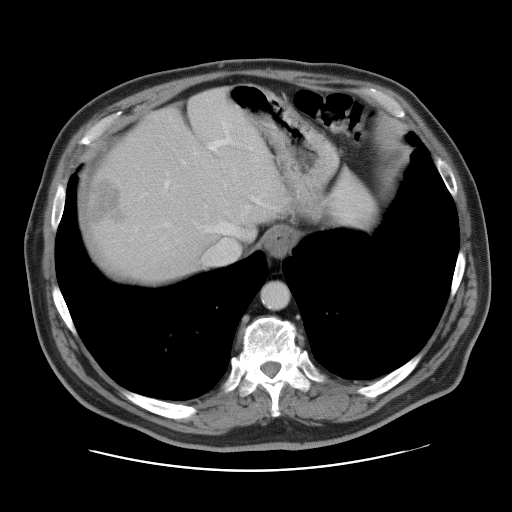

CT slice

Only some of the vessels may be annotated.
Segmented structures:
- liver tumor: 85:176:128:223
- hepatic vessel: 200:222:240:263, 165:181:168:187, 252:197:264:204, 245:206:248:209, 208:124:230:150, 164:223:168:225